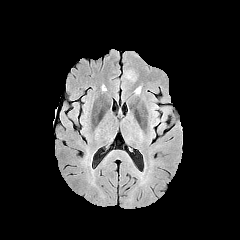
FLAIR MRI.
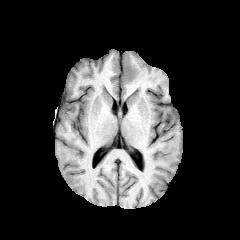
T1-weighted magnetic resonance of the same slice.
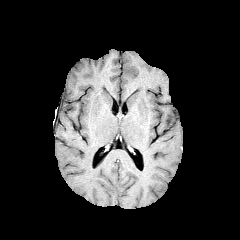
Same slice, post-contrast T1-weighted MR.
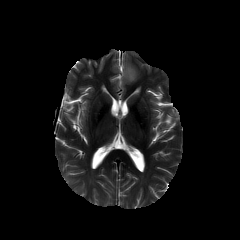
Same slice, T2-weighted magnetic resonance.
Head
Edema = {"x1": 123, "y1": 65, "x2": 137, "y2": 81}.